Slice index 41. Brain.
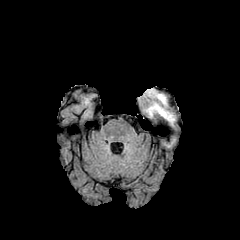
FLAIR MR image.
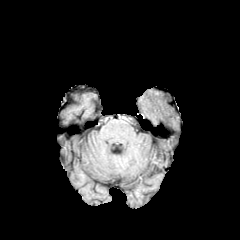
T1-weighted MR image.
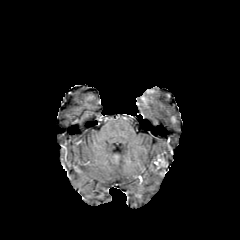
Post-contrast T1-weighted magnetic resonance of the same slice.
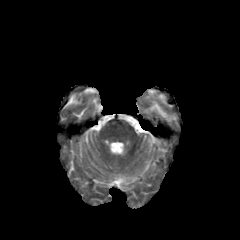
T2-weighted MR image of the same slice.
2 edema regions are bounded by 153, 93, 166, 106; 145, 101, 172, 123.